Slice index 79. Brain. 240x240.
FLAIR MR.
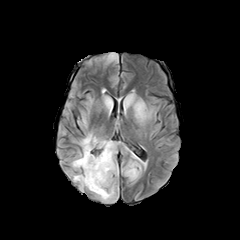
T1-weighted MR image.
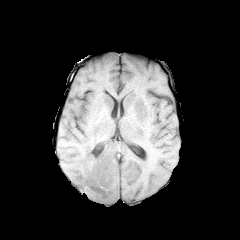
Post-contrast T1-weighted MR image.
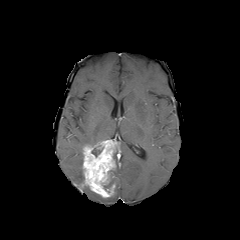
T2-weighted MR.
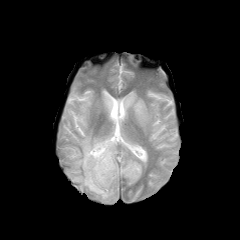
<segmentation>
  <edema>(70,149,82,185), (80,116,87,128), (79,133,102,149), (79,186,117,202), (103,98,111,108), (111,162,118,190), (124,94,147,122)</edema>
  <enhancing_tumor>(82,140,115,197)</enhancing_tumor>
  <non-enhancing_tumor_core>(91,147,101,156), (104,150,116,189)</non-enhancing_tumor_core>
</segmentation>